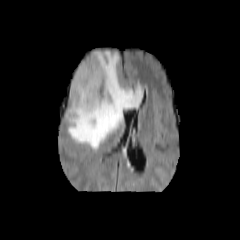
FLAIR MRI.
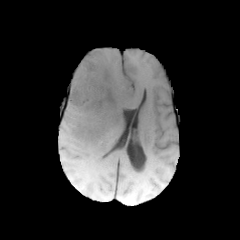
T1-weighted MR.
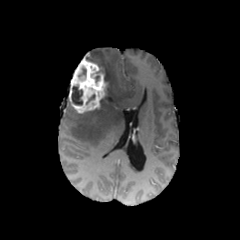
Same slice, post-contrast T1-weighted MRI.
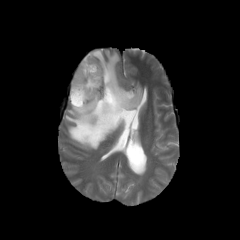
T2-weighted MR image.
2 non-enhancing tumor core regions are located at 71 86 83 105, 86 58 109 106. The enhancing tumor is at 68 57 108 113. The edema lies within 66 49 142 149.